Slice 118 of 124 | CT image
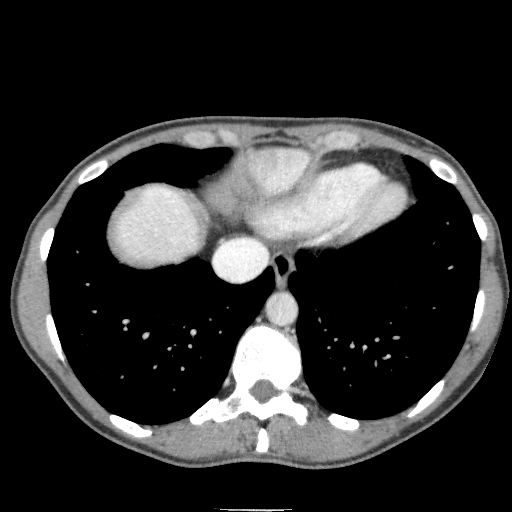

liver:
  - left=245, top=148, right=312, bottom=196
  - left=109, top=184, right=200, bottom=265